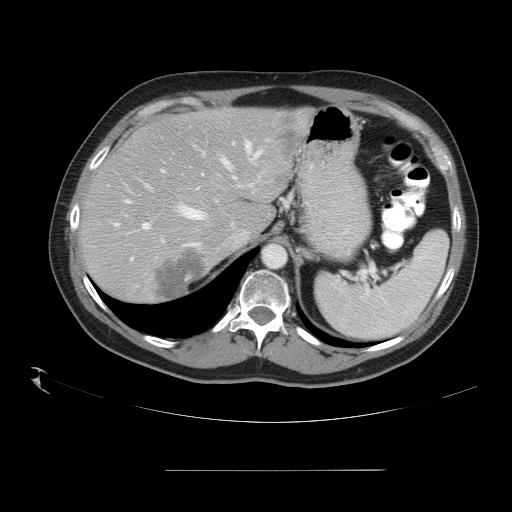 Liver, CT

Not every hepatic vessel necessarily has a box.
{
  "liver_tumor": [
    "bbox=[157, 248, 206, 299]",
    "bbox=[282, 132, 298, 156]"
  ],
  "hepatic_vessel": [
    "bbox=[179, 206, 202, 219]",
    "bbox=[267, 139, 268, 141]",
    "bbox=[162, 239, 164, 241]",
    "bbox=[254, 151, 260, 158]",
    "bbox=[201, 173, 203, 175]",
    "bbox=[233, 176, 235, 178]",
    "bbox=[232, 142, 234, 144]",
    "bbox=[251, 159, 252, 160]",
    "bbox=[245, 141, 251, 151]",
    "bbox=[221, 156, 230, 168]",
    "bbox=[143, 223, 149, 228]"
  ]
}